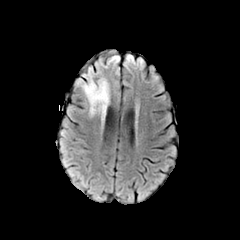
FLAIR MR.
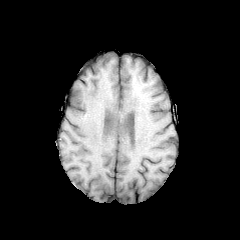
T1-weighted MR image of the same slice.
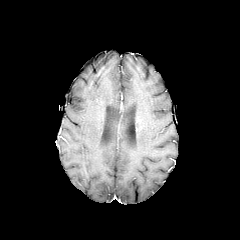
Post-contrast T1-weighted MRI of the same slice.
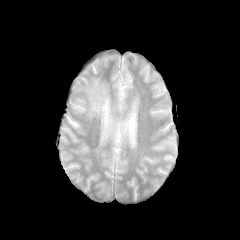
T2-weighted MR of the same slice.
Head
The edema appears at x1=77 y1=68 x2=110 y2=127.